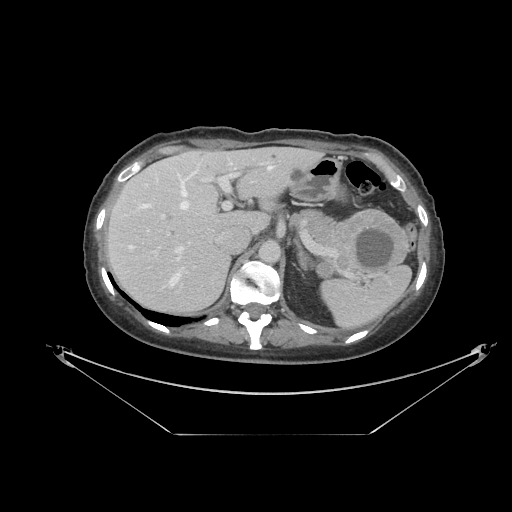 Computed tomography
Segmented structures:
• pancreatic tumor: (329,209,406,272)
• pancreas: (291,209,374,277)